Slice 26/85 | Computed tomography 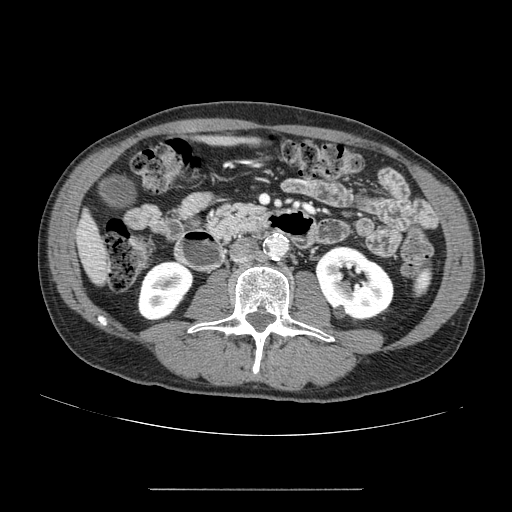

• pancreas: 209:203:268:242